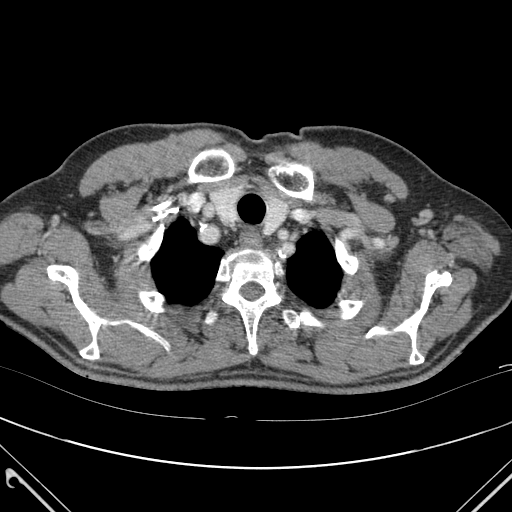
512x512 px; CT image; Chest

Bone at 138:201:178:260, 395:271:451:364, 284:311:321:327, 216:250:281:354, 276:164:313:200, 339:300:362:318, 189:150:233:182, 366:327:386:337, 139:291:163:312, 336:240:357:274, 47:265:106:359, 128:321:160:342.
Lung at 151:219:223:305, 286:231:342:307.